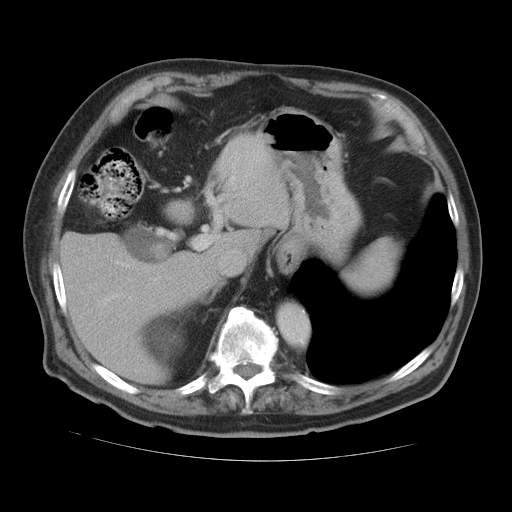

CT slice; 512x512
spleen:
  - region(349, 239, 400, 296)